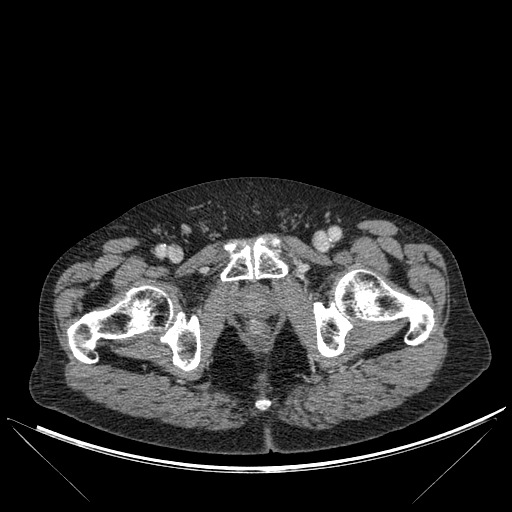
CT image, Image size 512x512

Bone at rect(221, 237, 287, 281); rect(67, 285, 200, 371); rect(314, 269, 434, 357).